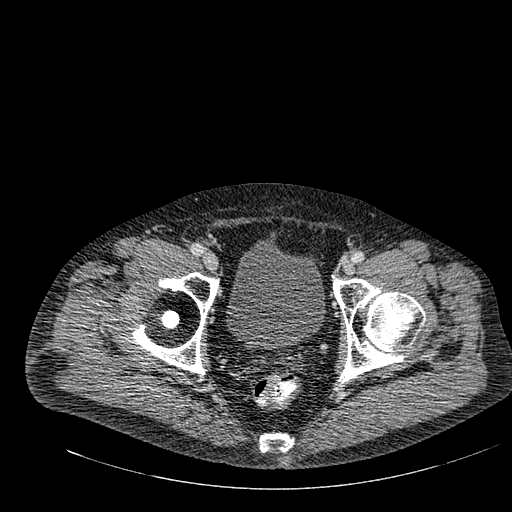
Pelvis. Computed tomography. The urinary bladder is located at rect(226, 238, 325, 350).